Image width 200 mm, Slice index 12
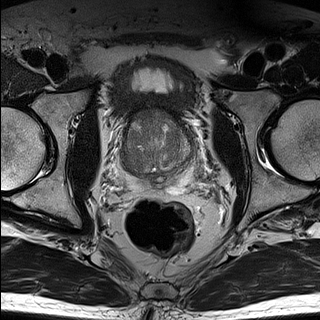
T2-weighted magnetic resonance.
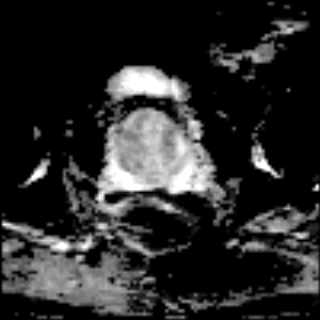
ADC MR.
Annotated regions:
- prostate transition zone: <bbox>119, 113, 198, 176</bbox>
- prostate peripheral zone: <bbox>115, 153, 198, 189</bbox>